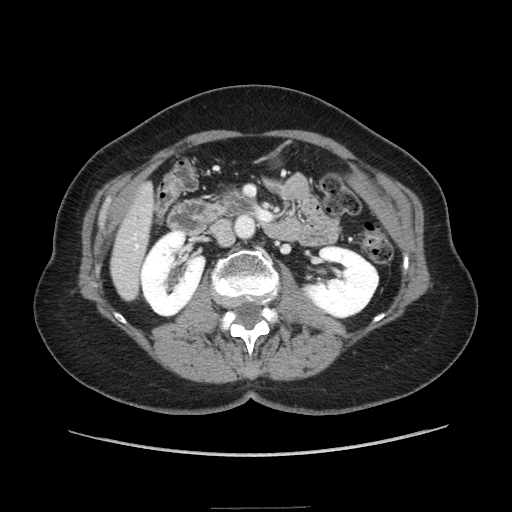

Image size 512x512. CT image. Abdomen.
The pancreas is bounded by x1=204, y1=201, x2=230, y2=219.